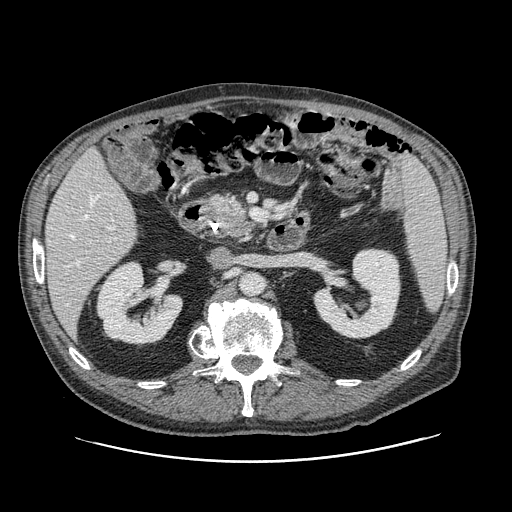

Image size 512x512, Abdomen, CT scan slice
pancreas:
  - rect(211, 196, 251, 236)
pancreatic_tumor:
  - rect(218, 215, 243, 230)